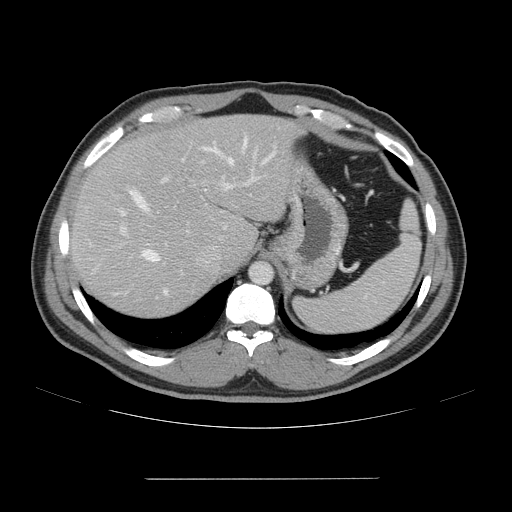
CT.

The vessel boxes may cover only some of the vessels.
Top 15 of 17 hepatic vessel regions: 113 293 118 294, 164 290 167 294, 201 144 221 154, 243 137 247 148, 141 249 158 261, 227 158 233 164, 254 151 255 157, 182 158 184 161, 160 178 167 182, 247 168 256 185, 263 152 273 162, 120 210 125 215, 129 189 147 209, 120 225 126 233, 222 183 232 189.